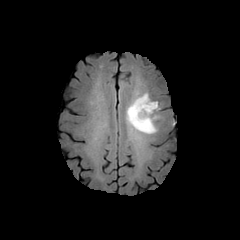
FLAIR MR image.
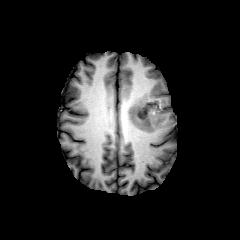
T1-weighted MR.
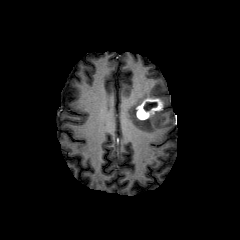
Post-contrast T1-weighted MR.
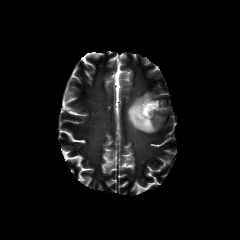
T2-weighted magnetic resonance of the same slice.
Edema — (left=126, top=92, right=162, bottom=134).
Enhancing tumor — (left=135, top=97, right=162, bottom=120).
Non-enhancing tumor core — (left=144, top=102, right=156, bottom=110).